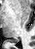

Hippocampus; MR

The posterior hippocampus is at (8,39,18,42).